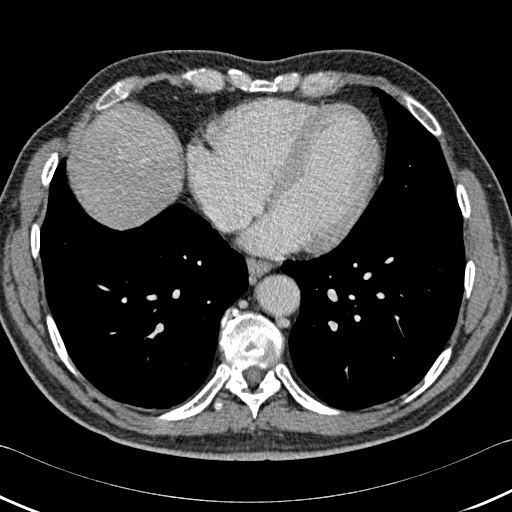
512x512; CT slice
10 bone regions are located at box=[96, 82, 128, 109]; box=[457, 184, 470, 217]; box=[31, 224, 39, 257]; box=[41, 153, 57, 185]; box=[407, 348, 450, 400]; box=[465, 261, 474, 297]; box=[47, 316, 75, 374]; box=[158, 309, 339, 420]; box=[404, 96, 440, 135]; box=[241, 75, 288, 91]. 2 lung regions are located at box=[40, 158, 248, 408]; box=[275, 87, 465, 410]. The liver is at box=[83, 114, 169, 229].